Slice 27 of 40, MRI, 37x50 px 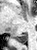
posterior_hippocampus:
  - <bbox>14, 34, 27, 43</bbox>